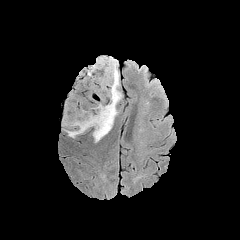
FLAIR magnetic resonance.
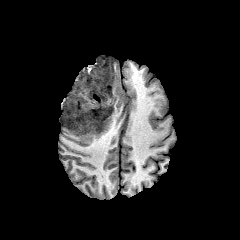
Same slice, T1-weighted MR image.
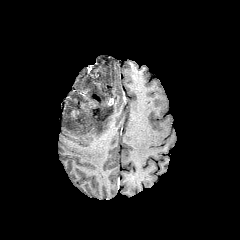
Post-contrast T1-weighted MRI of the same slice.
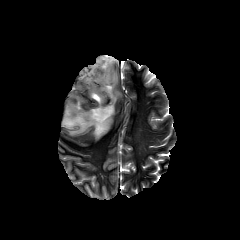
T2-weighted MRI of the same slice.
Non-enhancing tumor core: {"x1": 89, "y1": 102, "x2": 111, "y2": 130}, {"x1": 99, "y1": 61, "x2": 111, "y2": 93}.
Edema: {"x1": 63, "y1": 56, "x2": 121, "y2": 141}.